Image size 512x512, CT slice, Slice 49 of 122

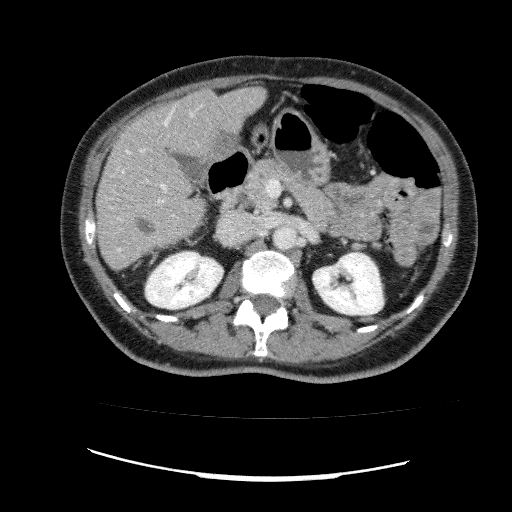
{
  "kidney": [
    "[145, 252, 222, 308]",
    "[313, 253, 383, 314]"
  ],
  "liver": [
    "[96, 87, 267, 268]"
  ],
  "hepatic_lesion": [
    "[134, 215, 154, 235]"
  ]
}